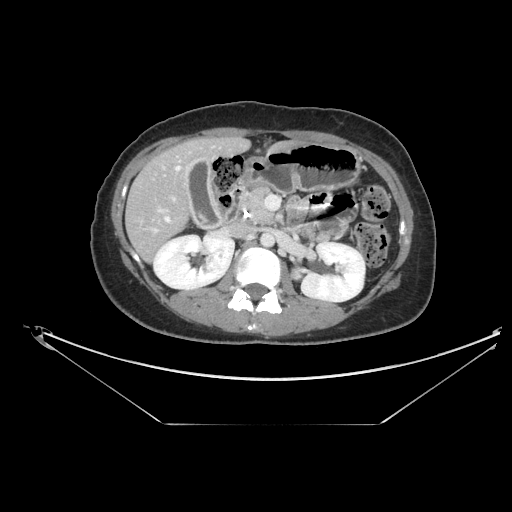

Image size 512x512. CT slice. The pancreas is at x1=244, y1=188, x2=273, y2=223. The pancreatic tumor is located at x1=252, y1=198, x2=264, y2=211.